Head, Slice index 696, CT scan slice
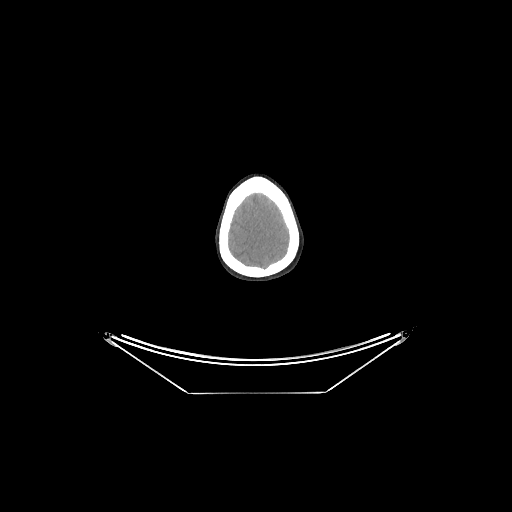 The brain is bounded by x1=228 y1=193 x2=289 y2=269.